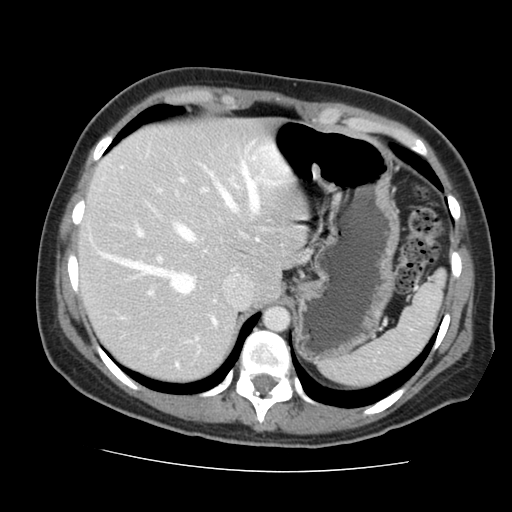 Abdomen; CT scan slice

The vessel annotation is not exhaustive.
Largest 15 of 19 hepatic vessel regions at bbox=[148, 291, 152, 294]; bbox=[207, 171, 212, 176]; bbox=[100, 253, 193, 293]; bbox=[201, 188, 206, 191]; bbox=[180, 178, 183, 181]; bbox=[246, 141, 253, 149]; bbox=[251, 146, 283, 168]; bbox=[136, 226, 142, 237]; bbox=[202, 166, 206, 170]; bbox=[157, 257, 160, 261]; bbox=[216, 185, 235, 210]; bbox=[229, 178, 237, 187]; bbox=[261, 170, 263, 173]; bbox=[212, 318, 215, 324]; bbox=[240, 162, 281, 212].